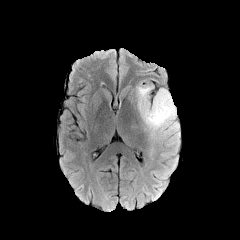
FLAIR MR.
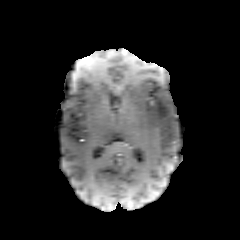
T1-weighted MR image of the same slice.
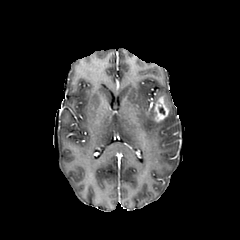
Post-contrast T1-weighted MR of the same slice.
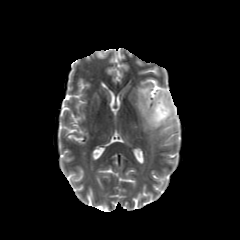
T2-weighted magnetic resonance.
Brain
Enhancing tumor at (151, 96, 169, 122).
Edema at (136, 83, 180, 164).